CT scan slice, Slice 126/151, 512x512
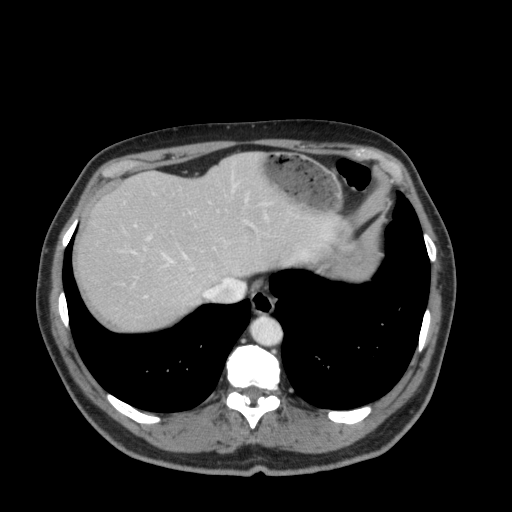 liver: 78:153:350:329